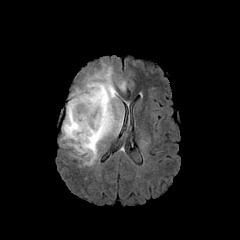
FLAIR MRI.
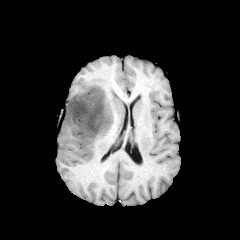
T1-weighted MR image of the same slice.
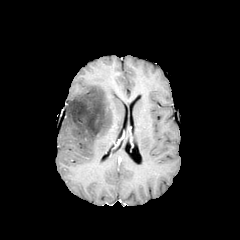
Post-contrast T1-weighted magnetic resonance.
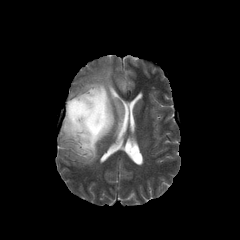
T2-weighted MR image.
{
  "non-enhancing_tumor_core": [
    "bbox=[68, 88, 110, 138]"
  ],
  "edema": [
    "bbox=[61, 67, 124, 163]"
  ]
}